CT scan slice, Slice 53/100
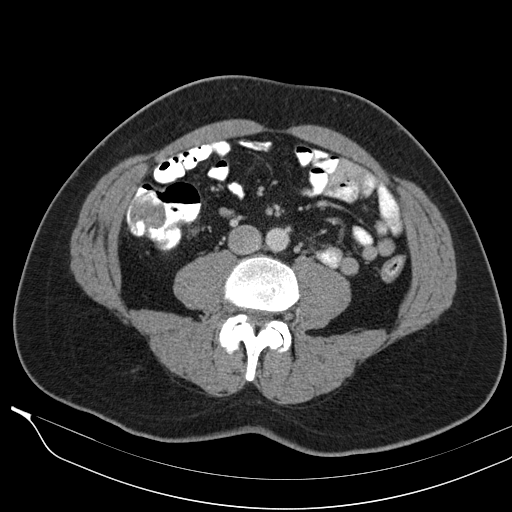
The colon tumor lies within [x1=131, y1=197, x2=166, y2=228].